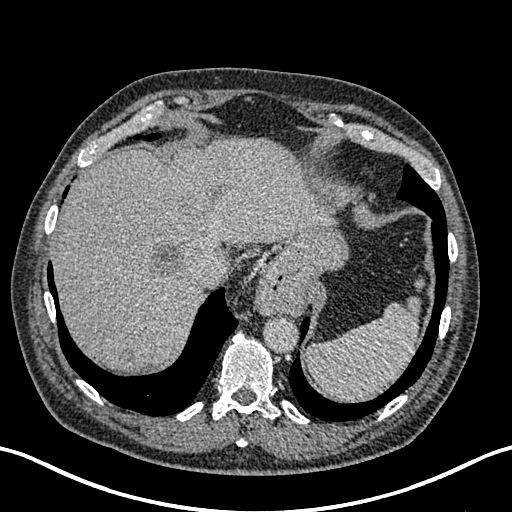

CT scan slice | Abdomen
Liver lesion — bbox(178, 198, 210, 219); bbox(119, 348, 135, 362); bbox(206, 185, 223, 200); bbox(148, 241, 184, 278).
Liver — bbox(54, 139, 334, 369).